CT image; Field of view 358 mm wide, 0.70 mm slice spacing
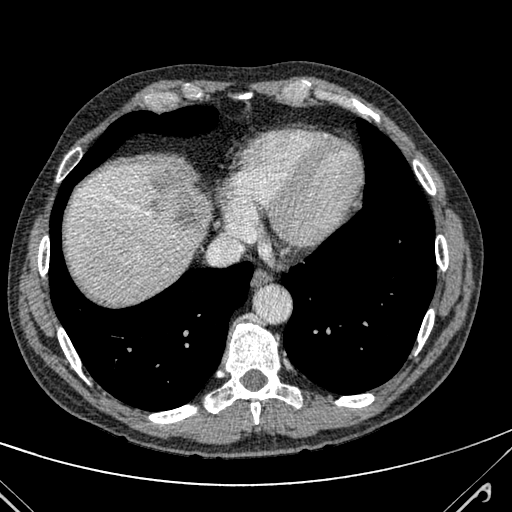 liver: l=65, t=162, r=210, b=301 | focal liver lesion: l=150, t=199, r=160, b=211; l=153, t=167, r=174, b=192; l=174, t=200, r=202, b=230